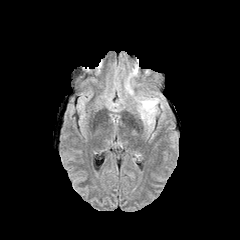
FLAIR magnetic resonance.
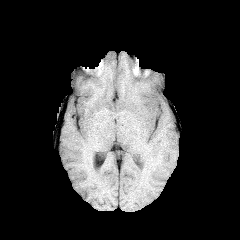
T1-weighted magnetic resonance.
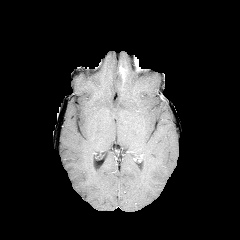
Post-contrast T1-weighted MR.
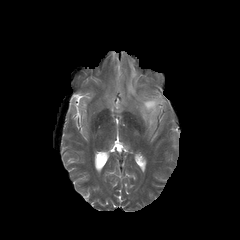
Same slice, T2-weighted MR.
Head
{"edema": ["<box>136,94,161,125</box>", "<box>125,80,135,95</box>", "<box>129,68,136,78</box>"]}